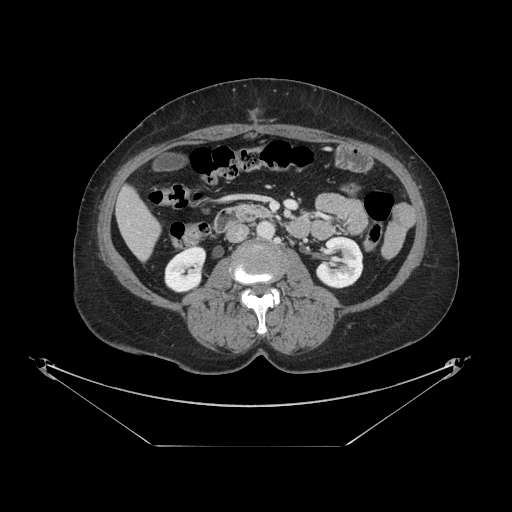 CT scan slice | Abdomen

The pancreas is located at <box>253,206,270,217</box>.